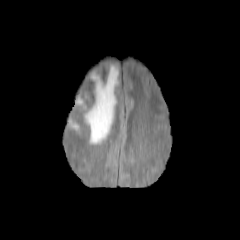
FLAIR magnetic resonance.
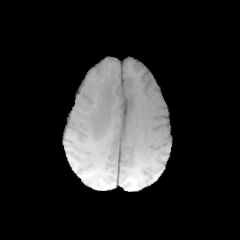
T1-weighted magnetic resonance.
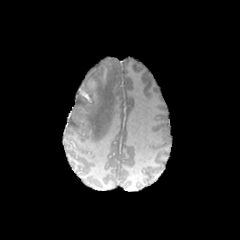
Post-contrast T1-weighted MR image.
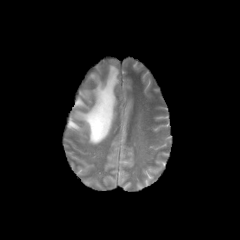
Same slice, T2-weighted MRI.
240x240 px.
Segmented structures:
• non-enhancing tumor core: left=78, top=88, right=93, bottom=105
• edema: left=72, top=64, right=118, bottom=144; left=67, top=118, right=79, bottom=129